240x240, Slice index 96
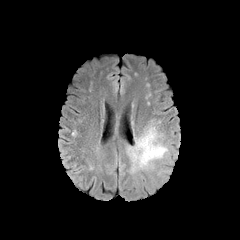
FLAIR MRI.
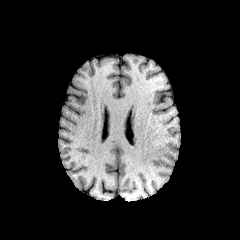
Same slice, T1-weighted magnetic resonance.
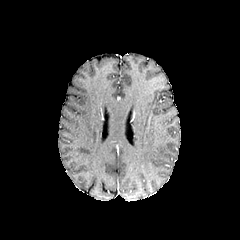
Post-contrast T1-weighted magnetic resonance of the same slice.
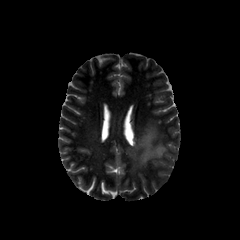
T2-weighted magnetic resonance of the same slice.
{
  "edema": [
    "rect(127, 124, 167, 173)"
  ]
}